240x240 px | Slice 60 of 155
FLAIR MR image.
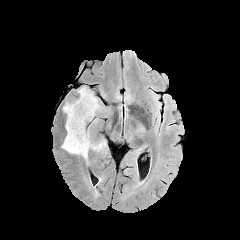
T1-weighted MRI.
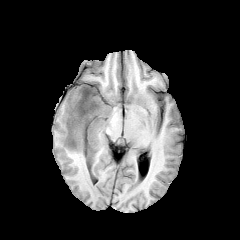
Post-contrast T1-weighted MR.
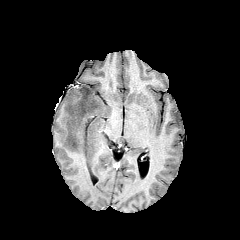
T2-weighted MR.
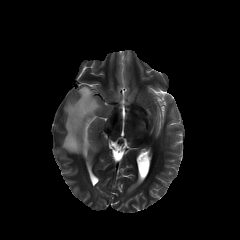
Edema at [x1=61, y1=86, x2=106, y2=159].
Non-enhancing tumor core at [x1=72, y1=89, x2=93, y2=127].